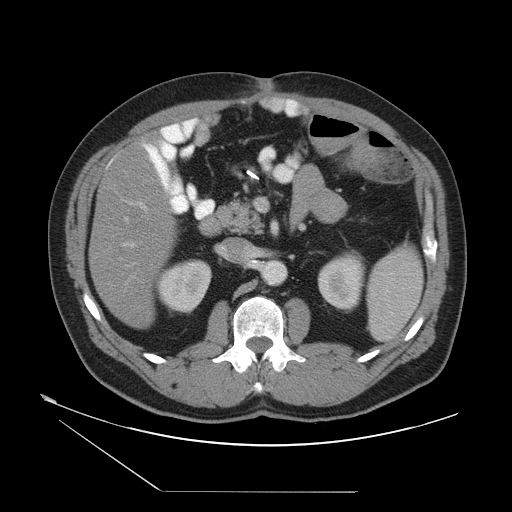 Abdomen. 512x512 px. CT scan slice. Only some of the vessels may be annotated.
<segmentation>
  <hepatic_vessel>{"x1": 124, "y1": 218, "x2": 127, "y2": 221}, {"x1": 122, "y1": 242, "x2": 134, "y2": 247}, {"x1": 119, "y1": 258, "x2": 120, "y2": 260}, {"x1": 125, "y1": 201, "x2": 146, "y2": 211}, {"x1": 131, "y1": 263, "x2": 134, "y2": 264}</hepatic_vessel>
</segmentation>